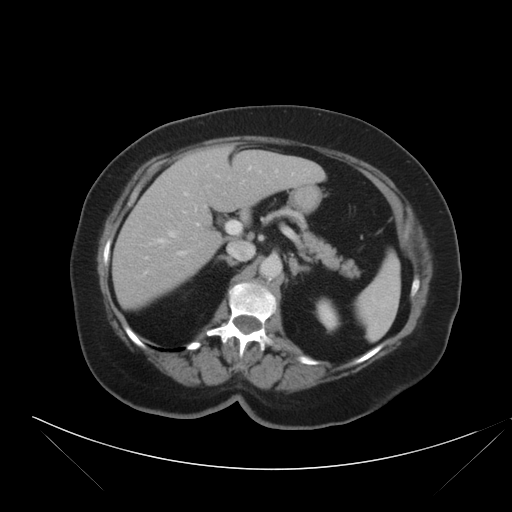 Abdomen, CT slice
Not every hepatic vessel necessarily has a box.
{
  "partial": true,
  "hepatic_vessel": {
    "n_total": 17,
    "boxes": [
      "bbox(184, 211, 185, 213)",
      "bbox(145, 257, 148, 259)",
      "bbox(248, 167, 250, 170)",
      "bbox(169, 231, 175, 237)",
      "bbox(193, 172, 196, 174)",
      "bbox(184, 193, 188, 195)",
      "bbox(241, 180, 244, 183)",
      "bbox(177, 251, 186, 255)",
      "bbox(144, 271, 147, 274)",
      "bbox(196, 223, 199, 225)",
      "bbox(151, 238, 166, 243)",
      "bbox(275, 170, 277, 171)",
      "bbox(259, 170, 261, 173)",
      "bbox(206, 185, 209, 187)",
      "bbox(204, 205, 205, 207)"
    ]
  }
}